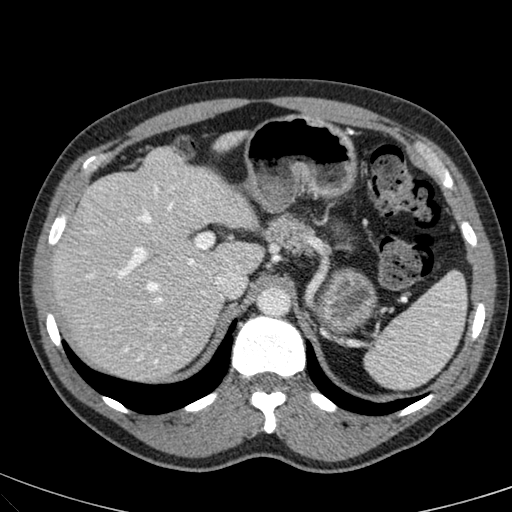
Liver | 512x512 | CT slice
The liver appears at bbox=[51, 149, 262, 380].